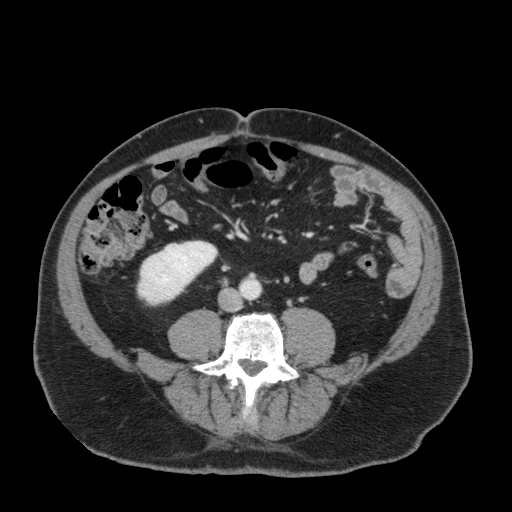

CT image, 512x512 px, Abdomen

The kidney appears at 138, 241, 216, 303.